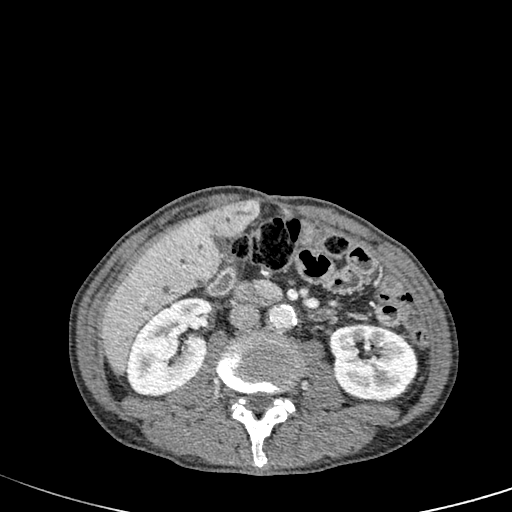
CT scan slice; Abdomen; 512x512
Liver — box(102, 210, 220, 376).
Hepatic lesion — box(208, 200, 258, 237).
Kidney — box(127, 298, 210, 395); box(330, 325, 416, 399).